Head.
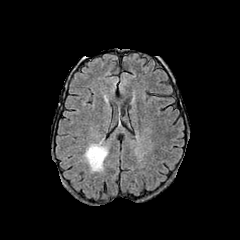
FLAIR MRI.
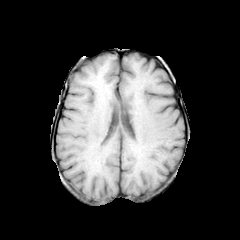
T1-weighted MRI.
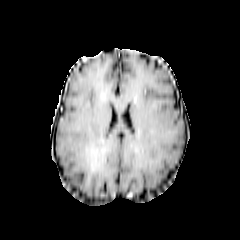
Post-contrast T1-weighted MRI.
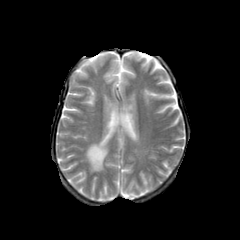
T2-weighted MR.
Non-enhancing tumor core: bounding box 90:147:106:169.
Edema: bounding box 83:137:108:172.